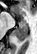 Medial temporal lobe. MRI.
Posterior hippocampus: {"x1": 14, "y1": 20, "x2": 27, "y2": 41}.
Anterior hippocampus: {"x1": 11, "y1": 13, "x2": 14, "y2": 16}.